512x512 px, CT slice
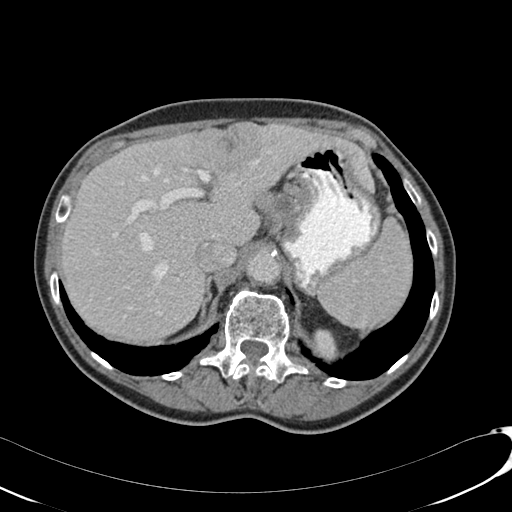 Focal liver lesion at [201, 123, 261, 171].
Liver at [63, 123, 373, 340].